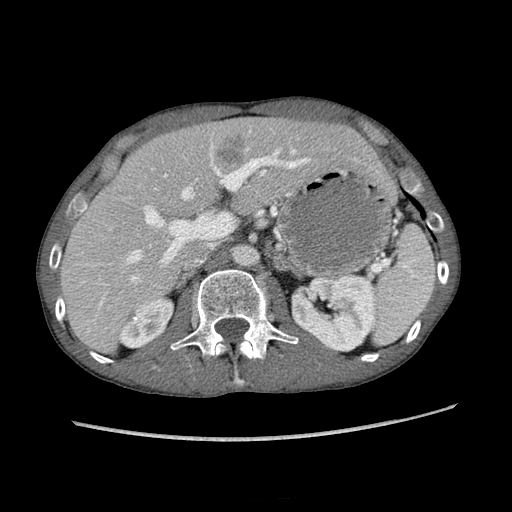

Liver. Computed tomography. Annotated regions:
• liver: l=57, t=119, r=378, b=352
• kidney: l=293, t=276, r=375, b=350; l=120, t=299, r=173, b=346
• liver lesion: l=216, t=134, r=247, b=170